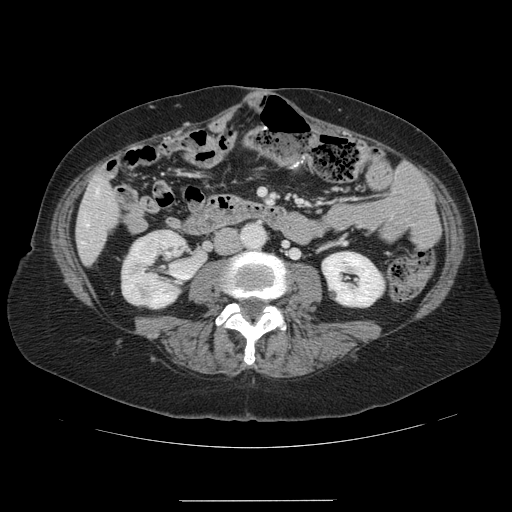 Abdomen; CT

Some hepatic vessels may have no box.
Annotated regions:
* hepatic vessel: box=[85, 223, 88, 225]